Liver; CT slice

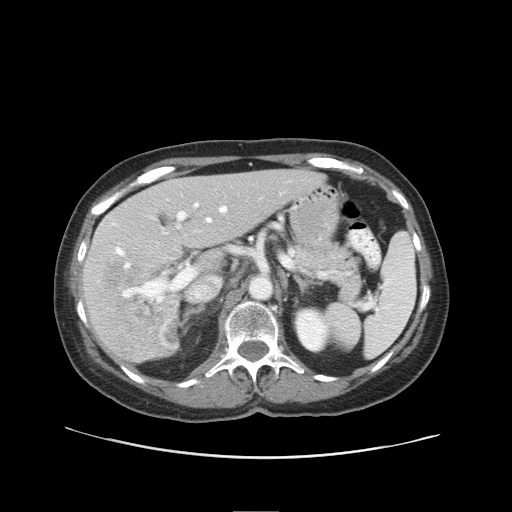 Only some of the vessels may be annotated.
Liver tumor: bounding box 100, 258, 179, 352.
Hepatic vessel: bounding box 176, 210, 186, 228; 116, 248, 123, 255; 206, 218, 211, 222; 162, 229, 165, 233; 149, 262, 198, 294; 220, 207, 226, 212; 194, 203, 198, 207.